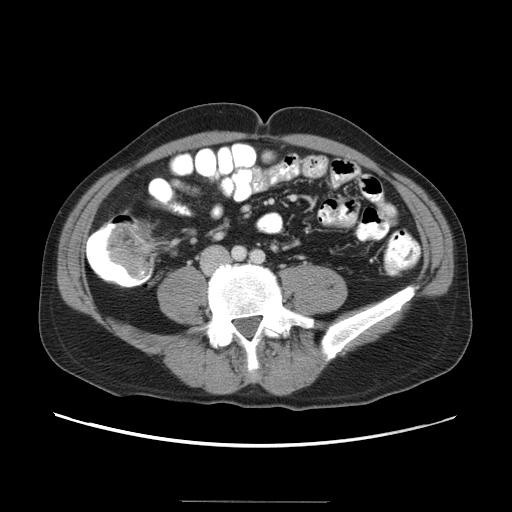 512x512 | CT image
The colon tumor lies within 107:222:154:280.